Slice 32/114; Image size 512x512; CT image; Liver 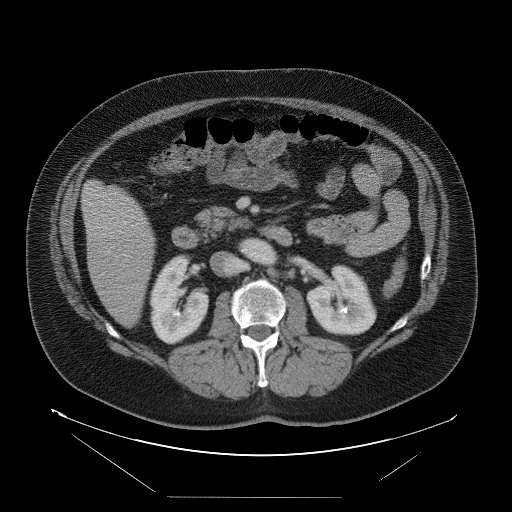

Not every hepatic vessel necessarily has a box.
- hepatic vessel: x1=124, y1=254, x2=130, y2=256